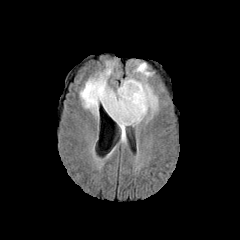
FLAIR MR image.
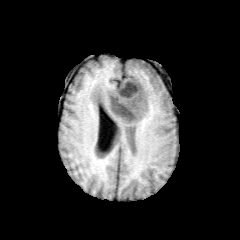
T1-weighted magnetic resonance.
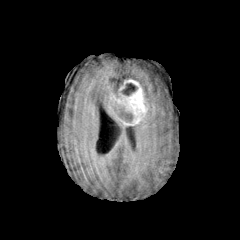
Post-contrast T1-weighted magnetic resonance.
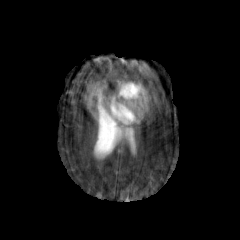
T2-weighted MRI of the same slice.
Non-enhancing tumor core = {"x1": 121, "y1": 83, "x2": 137, "y2": 96}, {"x1": 118, "y1": 108, "x2": 132, "y2": 122}.
Edema = {"x1": 125, "y1": 60, "x2": 158, "y2": 115}, {"x1": 79, "y1": 60, "x2": 131, "y2": 143}.
Enhancing tumor = {"x1": 108, "y1": 79, "x2": 148, "y2": 123}.